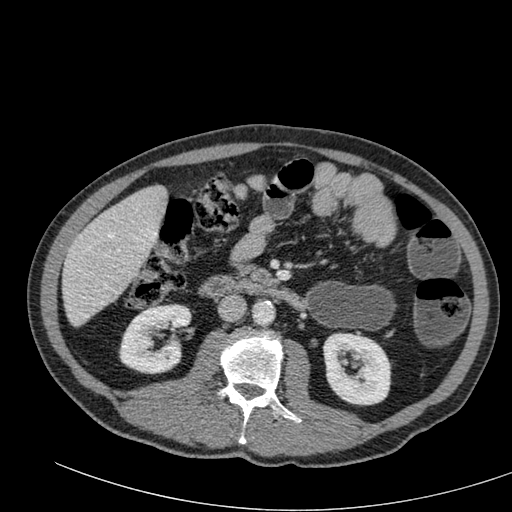 CT slice
2 kidney regions are located at rect(120, 305, 190, 372); rect(324, 334, 389, 404). The liver is bounded by rect(62, 186, 166, 325).